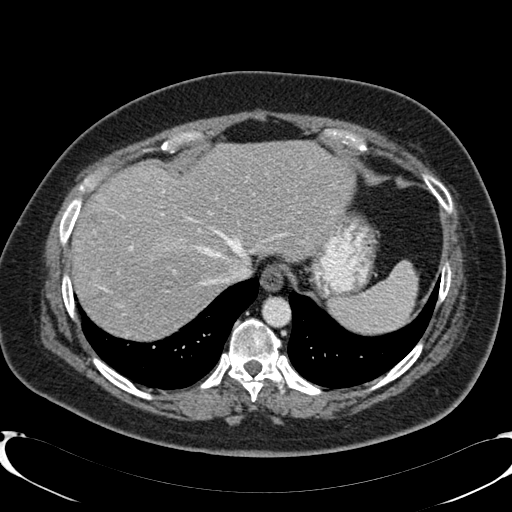 Computed tomography
Segmented structures:
• liver: [72,141,352,338]